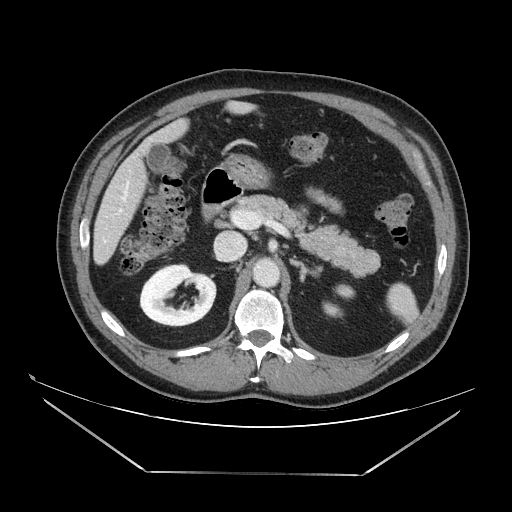 CT | Abdomen
pancreas: (230,195,380,277)